CT scan slice, Slice 91 of 146 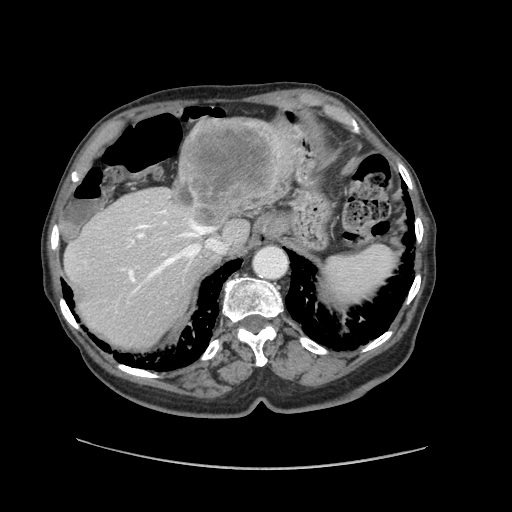 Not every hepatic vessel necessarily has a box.
hepatic vessel: rect(164, 221, 166, 223); rect(177, 219, 214, 237); rect(137, 233, 143, 237); rect(137, 225, 149, 229); rect(139, 244, 200, 286); rect(132, 240, 133, 242); rect(206, 239, 227, 252) | liver tumor: rect(176, 121, 289, 223)